FLAIR magnetic resonance.
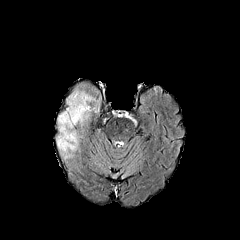
T1-weighted MR image.
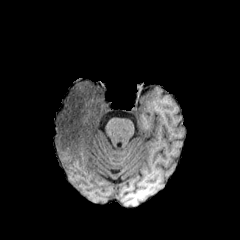
Post-contrast T1-weighted MR image.
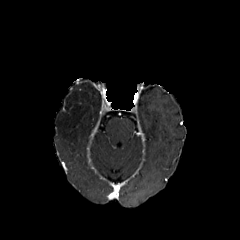
T2-weighted MR image.
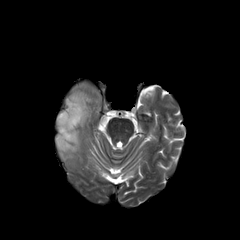
Head.
• edema: box(56, 82, 101, 160)